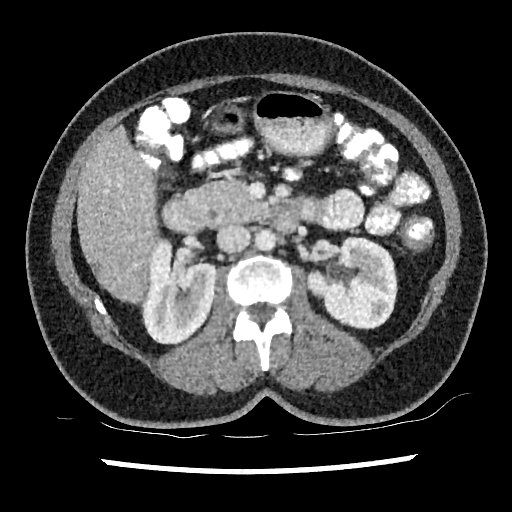 CT image; 512x512
Liver: [x1=78, y1=127, x2=157, y2=300].
Kidney: [x1=144, y1=242, x2=215, y2=343], [x1=308, y1=238, x2=395, y2=327].
Hepatic lesion: [x1=92, y1=264, x2=101, y2=275].